Head; 240x240
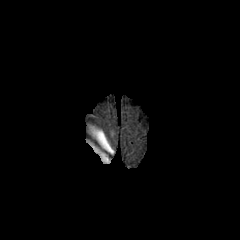
FLAIR MR.
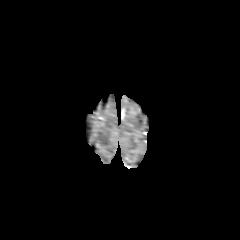
T1-weighted MRI.
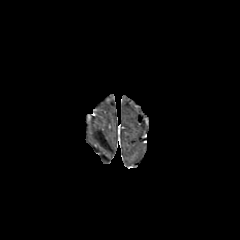
Post-contrast T1-weighted MRI.
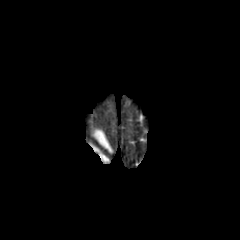
Same slice, T2-weighted MR image.
Edema: rect(93, 129, 113, 153); rect(90, 145, 109, 163).